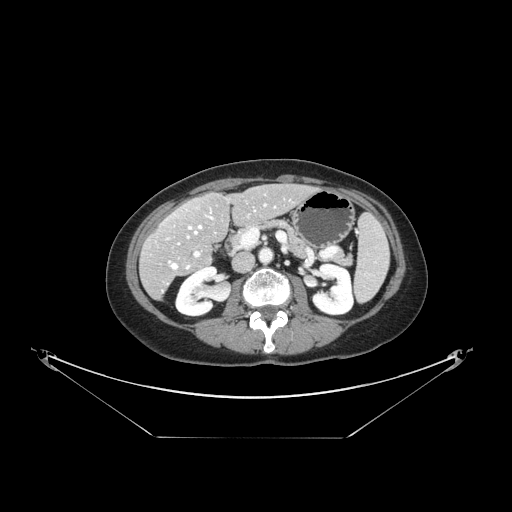
CT slice. Abdomen. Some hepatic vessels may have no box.
Hepatic vessel: bbox(195, 252, 198, 255).